Image size 512x512. Field of view 312 mm wide, 5.00 mm slice spacing. Liver. CT scan slice.
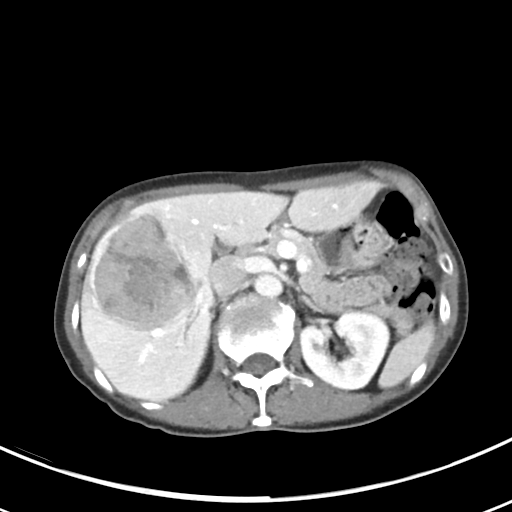
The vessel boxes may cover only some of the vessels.
{"liver_tumor": ["90, 209, 202, 333"]}